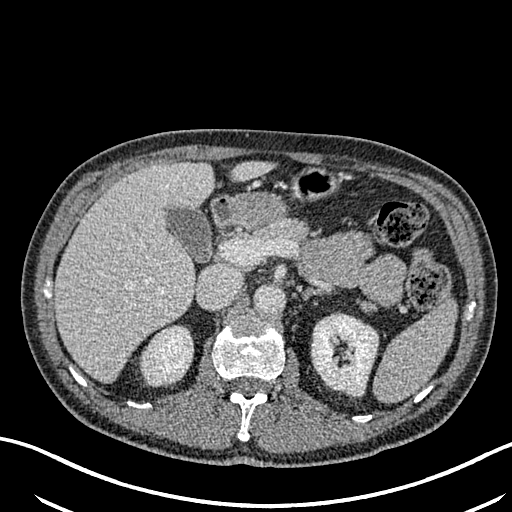 CT scan slice.
liver: left=55, top=162, right=213, bottom=381; left=230, top=162, right=271, bottom=180 | kidney: left=312, top=315, right=377, bottom=391; left=142, top=327, right=192, bottom=382